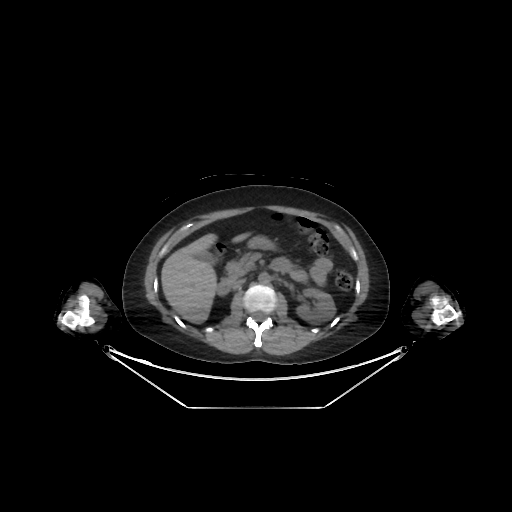 CT image, Image size 512x512
The kidney is at box(296, 287, 334, 324). 2 liver regions are located at box(233, 234, 248, 241); box(161, 234, 219, 322).